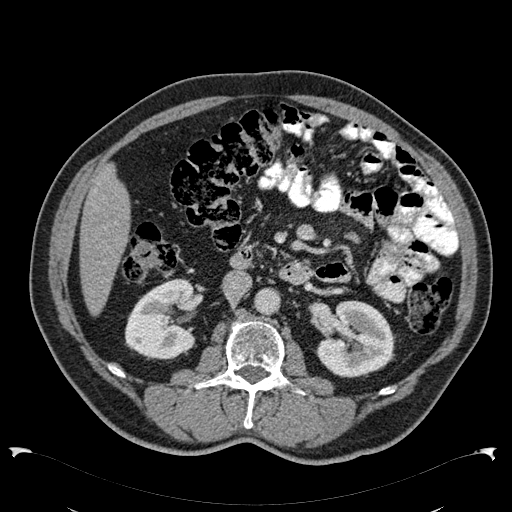 Image size 512x512, CT scan slice
The liver is located at left=79, top=163, right=130, bottom=314. 2 kidney regions appear at left=125, top=279, right=202, bottom=358; left=317, top=301, right=393, bottom=377.